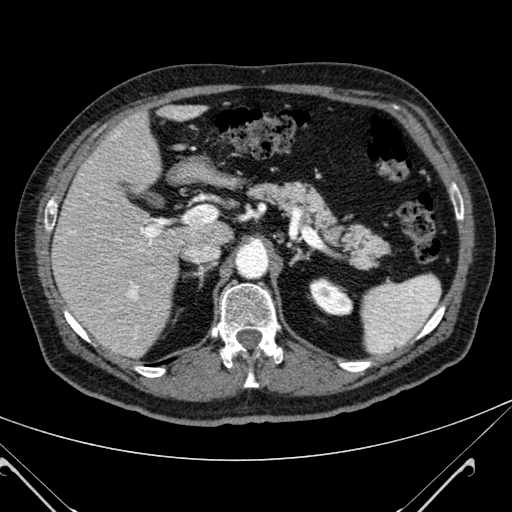 512x512 px | CT scan slice | Liver

liver: (left=164, top=102, right=204, bottom=119), (left=50, top=115, right=227, bottom=354) | kidney: (left=311, top=280, right=351, bottom=313)